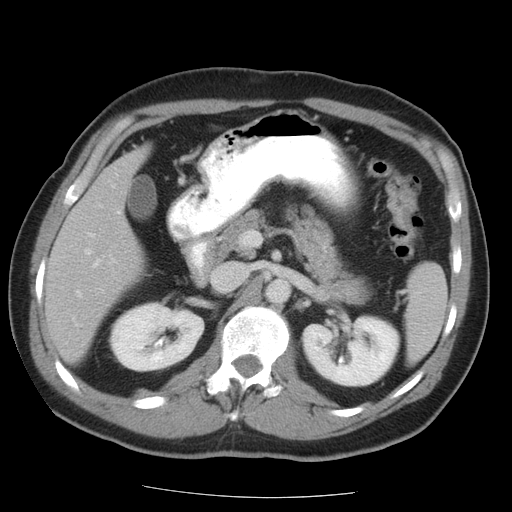
512x512. Liver. CT image.

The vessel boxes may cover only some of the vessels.
7 hepatic vessel regions are bounded by bbox(85, 249, 91, 253); bbox(94, 259, 100, 266); bbox(117, 211, 120, 212); bbox(101, 205, 102, 207); bbox(102, 290, 103, 291); bbox(77, 291, 81, 296); bbox(89, 233, 94, 236).